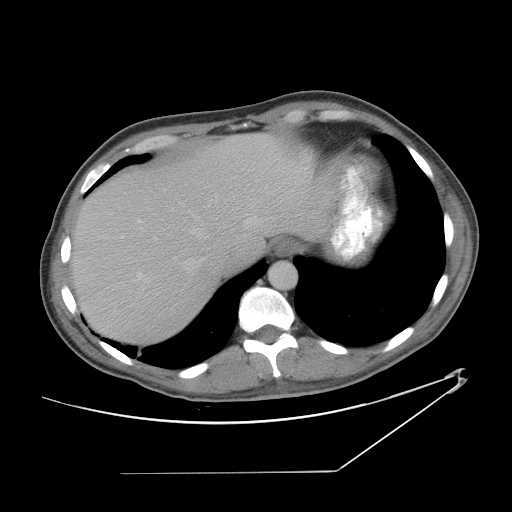
Image size 512x512 | CT
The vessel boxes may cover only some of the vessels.
{"hepatic_vessel": ["137 273 143 279", "135 280 137 281", "186 259 192 269", "164 188 165 191", "138 220 140 222", "189 228 207 238", "244 214 265 224", "154 237 156 239", "199 260 201 262", "122 237 123 238"]}